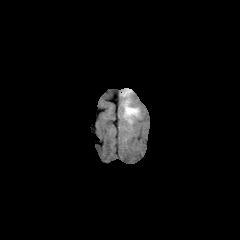
FLAIR MRI.
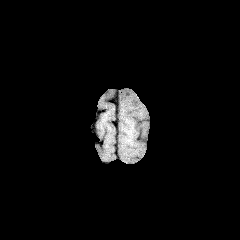
Same slice, T1-weighted magnetic resonance.
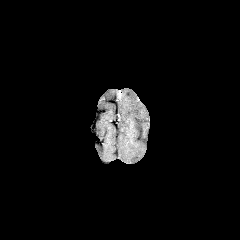
Post-contrast T1-weighted MR.
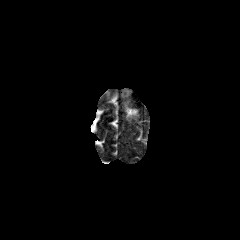
T2-weighted MR of the same slice.
240x240 px.
The edema lies within left=119, top=89, right=141, bottom=122.